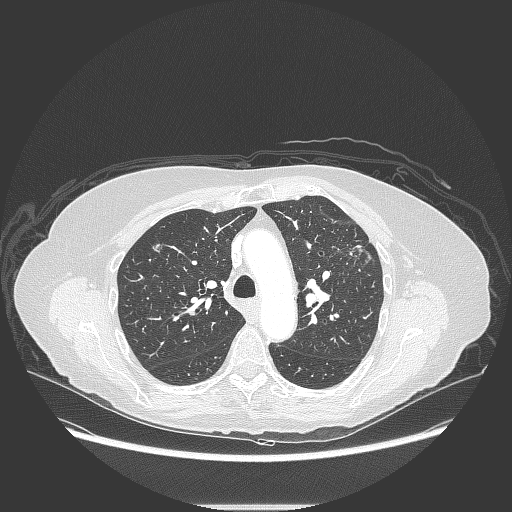

CT scan slice; 512x512
Lung tumor at [355, 244, 362, 252].